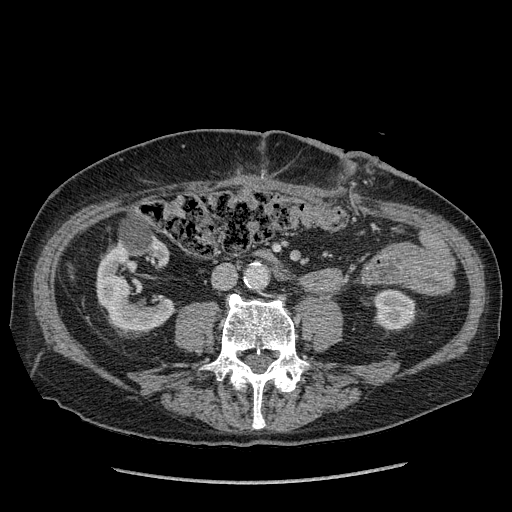
Abdomen | CT image

Kidney at (374, 289, 415, 329), (97, 243, 173, 330), (151, 240, 168, 265).